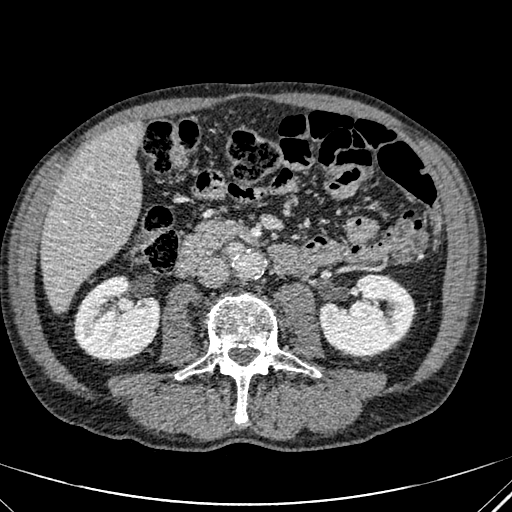 Image size 512x512; CT slice
kidney:
  - 320, 275, 413, 354
  - 75, 278, 158, 358
liver:
  - 41, 121, 141, 310